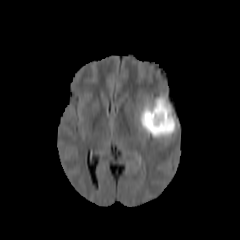
FLAIR MRI.
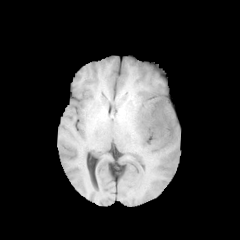
Same slice, T1-weighted magnetic resonance.
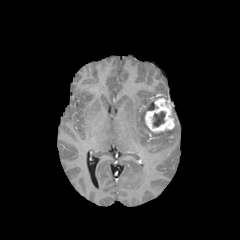
Post-contrast T1-weighted MRI.
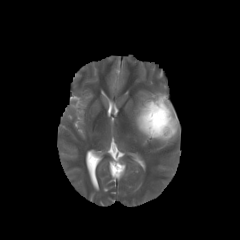
Same slice, T2-weighted MR.
Brain
Findings:
* edema: 133 94 177 143
* enhancing tumor: 144 97 176 133
* non-enhancing tumor core: 162 119 177 135, 153 112 165 126